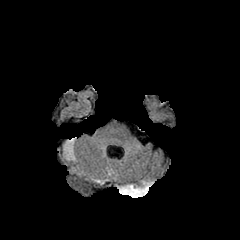
FLAIR MR.
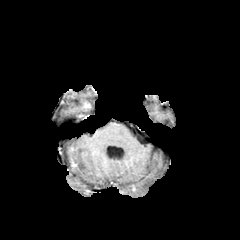
T1-weighted MR image.
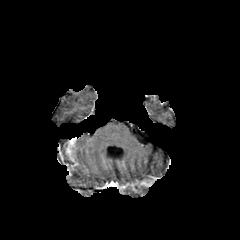
Post-contrast T1-weighted magnetic resonance of the same slice.
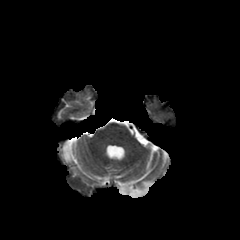
T2-weighted MR image.
Head
Findings:
• non-enhancing tumor core: (120, 182, 141, 192)
• enhancing tumor: (120, 183, 133, 189)
• edema: (119, 186, 148, 197)